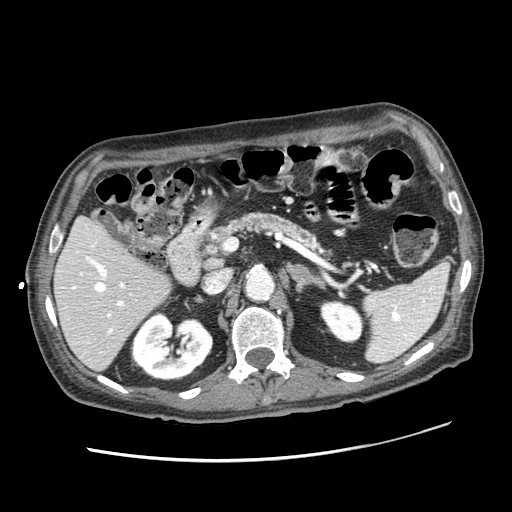 Abdomen, CT scan slice

Pancreas: bounding box 218, 214, 322, 251.